CT scan slice
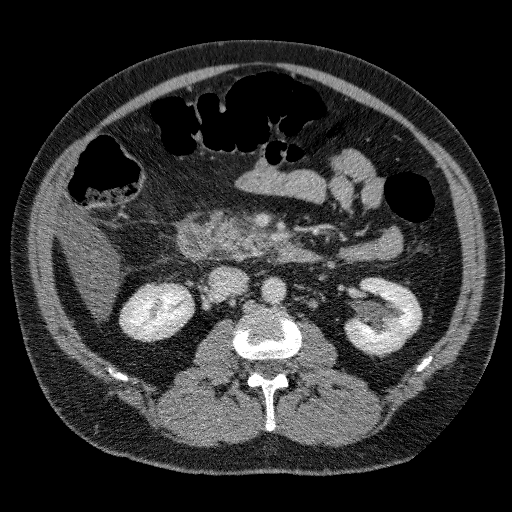
Liver: bounding box bbox(56, 209, 118, 315).
Kidney: bounding box bbox(122, 284, 191, 339); bbox(346, 279, 420, 352).